CT scan slice | Image size 512x512 | Slice 42 of 97 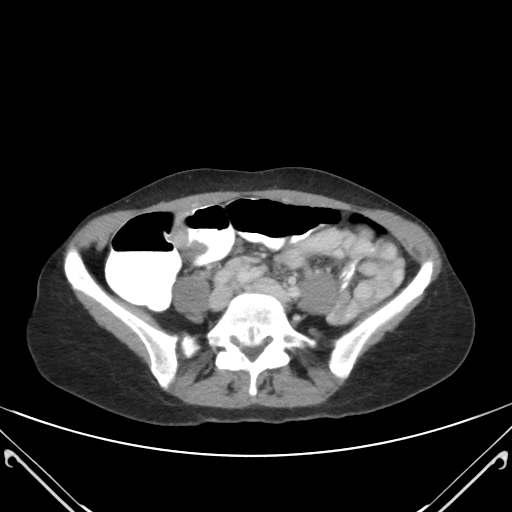 Colon tumor: bounding box (x1=174, y1=224, x2=209, y2=261).